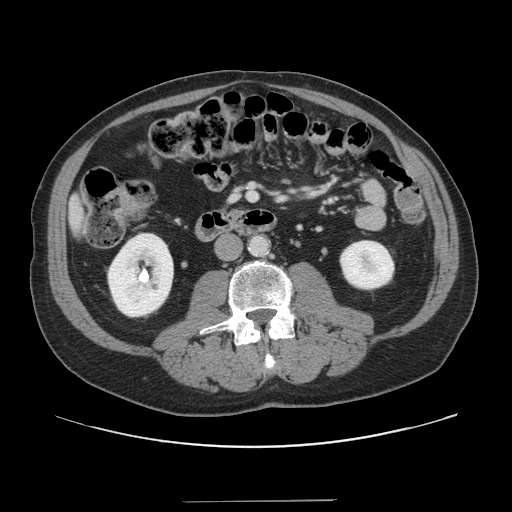

Liver, 512x512, CT scan slice
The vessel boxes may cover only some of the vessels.
The hepatic vessel is bounded by rect(249, 193, 256, 199).